FLAIR magnetic resonance.
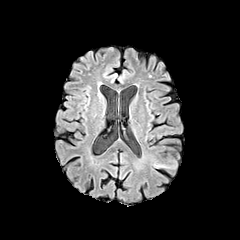
T1-weighted magnetic resonance.
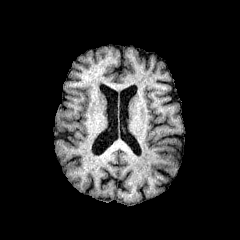
Post-contrast T1-weighted MR.
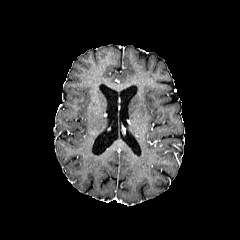
T2-weighted MR image.
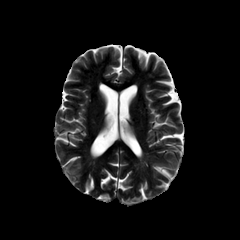
Brain, Image size 240x240
Annotated regions:
- edema: (146,154,177,175)